CT 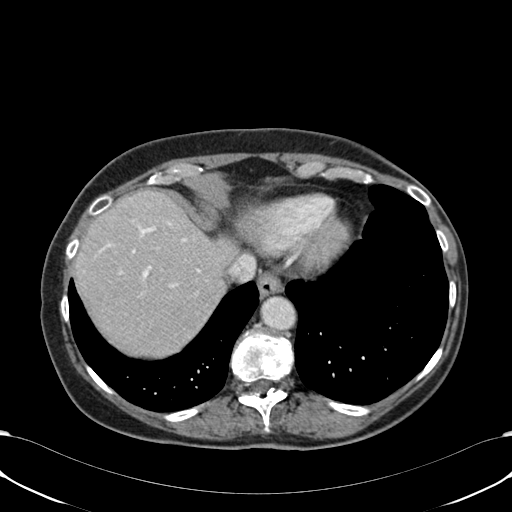

Segmented structures:
• liver: bbox=[75, 191, 234, 355]